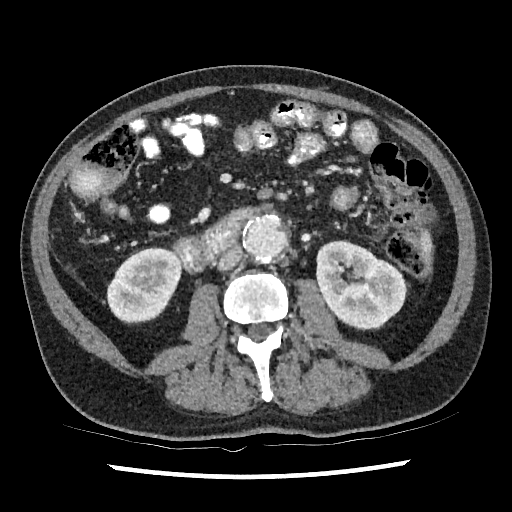

CT slice. 2 kidney regions are located at bbox=[107, 248, 180, 321]; bbox=[316, 241, 405, 328].